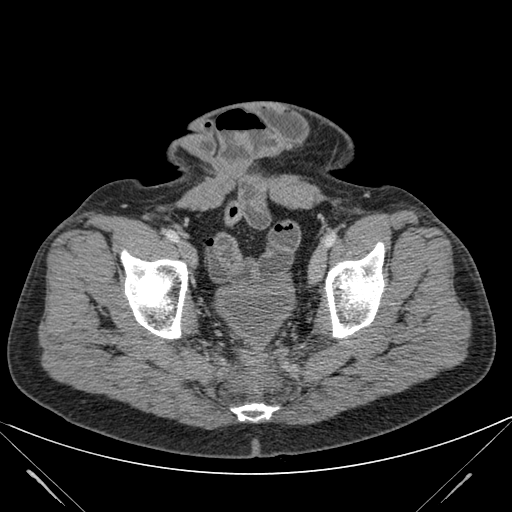
Lower abdomen, Computed tomography
Urinary bladder: 214 277 295 339.